Liver, Computed tomography, Slice 96/266

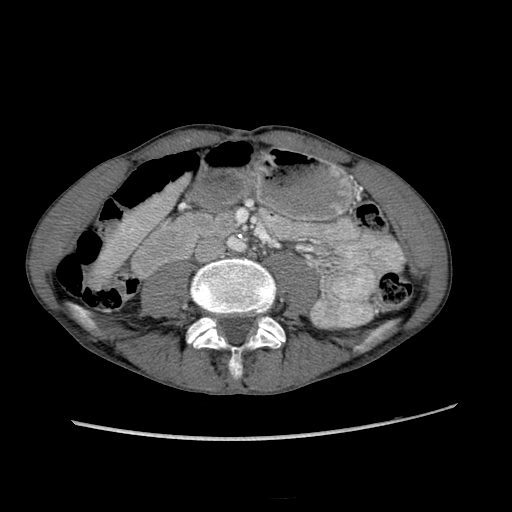 liver: <bbox>99, 186, 177, 275</bbox>